Slice 265 of 427 | CT slice 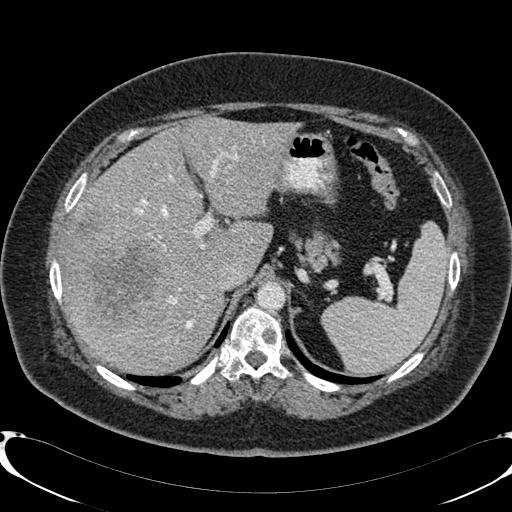 {"liver": ["bbox=[64, 117, 299, 370]"], "liver_lesion": ["bbox=[67, 208, 168, 330]"]}